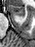

Hippocampus. MRI.
anterior hippocampus: 8 5 24 16